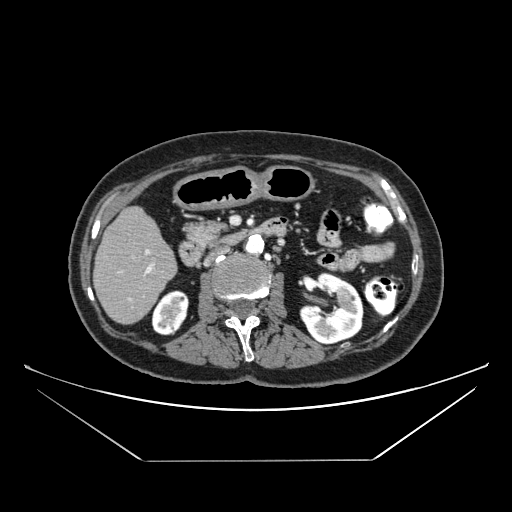

512x512; CT slice
{"pancreas": ["(182, 220, 231, 247)"]}